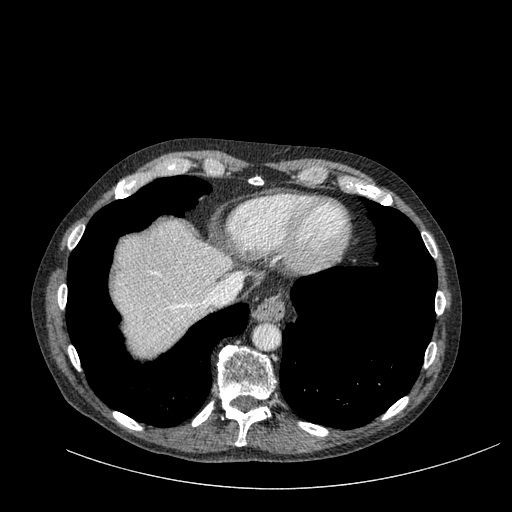 CT image
{"liver": ["<bbox>113, 220, 232, 354</bbox>"]}